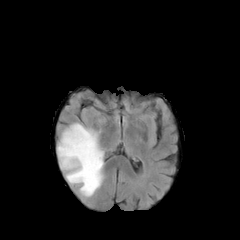
FLAIR MR image.
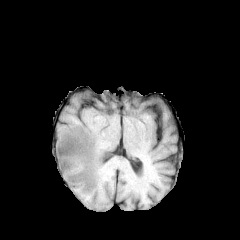
Same slice, T1-weighted MRI.
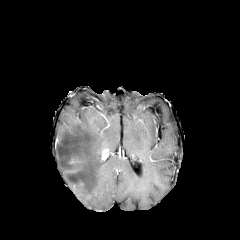
Same slice, post-contrast T1-weighted magnetic resonance.
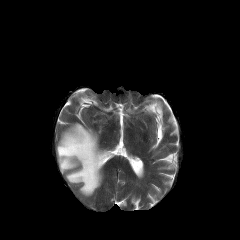
T2-weighted magnetic resonance.
Brain. Image size 240x240.
Edema — {"x1": 57, "y1": 123, "x2": 103, "y2": 196}.